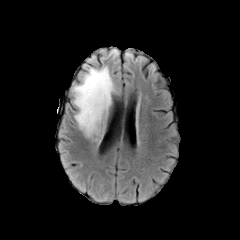
FLAIR MR.
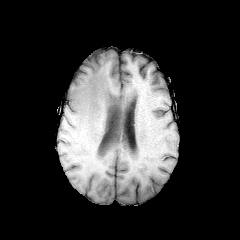
T1-weighted MR.
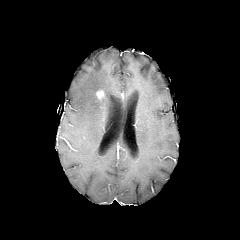
Post-contrast T1-weighted MRI.
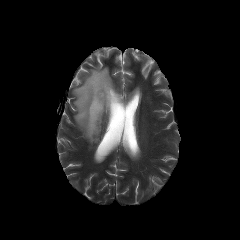
T2-weighted MR image of the same slice.
Head; 240x240 px
edema:
  - [72,64,116,141]
enhancing_tumor:
  - [96,90,103,98]